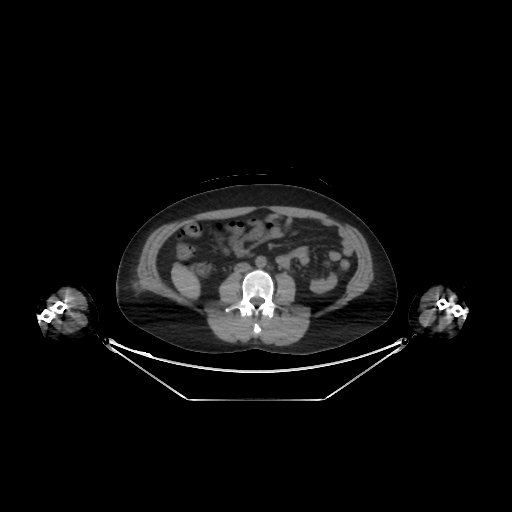
CT slice
Liver: rect(171, 263, 200, 299).